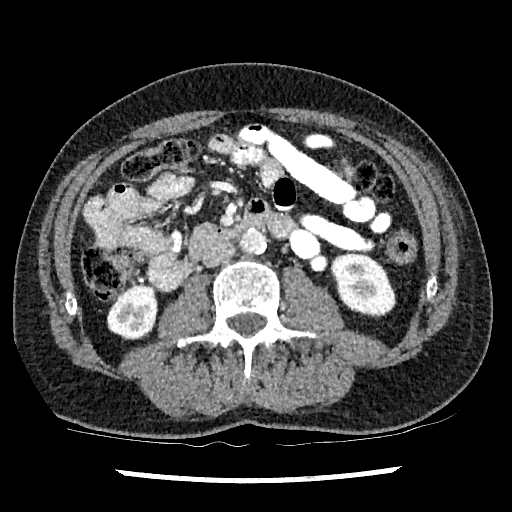 CT

kidney:
  - bbox=[333, 254, 393, 313]
  - bbox=[108, 287, 155, 337]